Image size 512x512. CT scan slice.
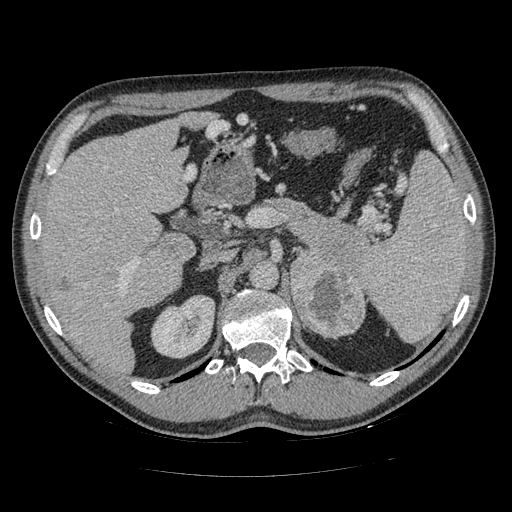

The pancreatic tumor appears at (x1=291, y1=249, x2=365, y2=336). The pancreas is located at (x1=270, y1=200, x2=368, y2=291).